CT 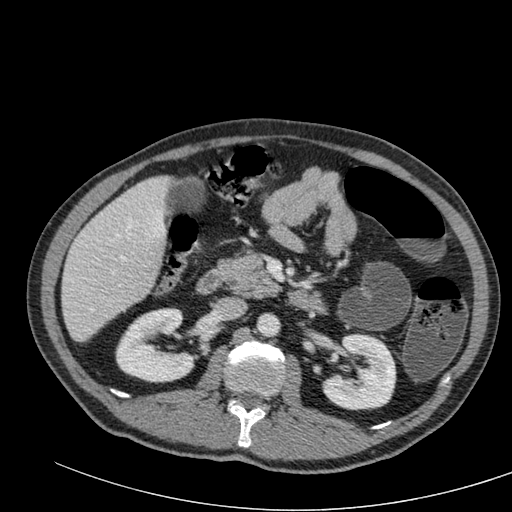
The liver is located at x1=62, y1=176, x2=169, y2=340. 2 kidney regions are bounded by x1=117, y1=309, x2=192, y2=381; x1=324, y1=335, x2=395, y2=408.